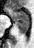 34x48 px; Magnetic resonance; Hippocampus
The posterior hippocampus is bounded by [16, 22, 28, 34]. The anterior hippocampus is at [7, 9, 28, 21].